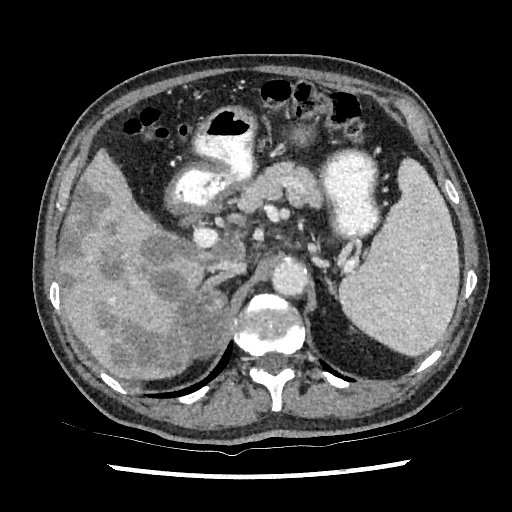
Computed tomography.
7 focal liver lesion regions are bounded by bbox=[60, 177, 109, 259]; bbox=[139, 233, 204, 304]; bbox=[215, 247, 232, 252]; bbox=[60, 269, 75, 296]; bbox=[103, 220, 120, 239]; bbox=[92, 244, 128, 288]; bbox=[95, 304, 186, 372]. 3 liver regions are located at bbox=[158, 231, 245, 294]; bbox=[60, 206, 70, 252]; bbox=[60, 149, 178, 378].